FLAIR MRI.
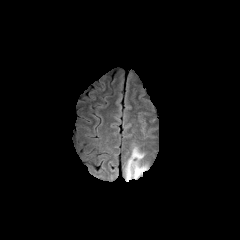
T1-weighted MR.
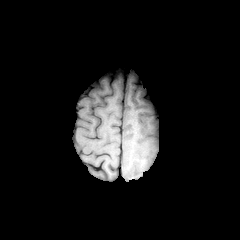
Post-contrast T1-weighted magnetic resonance.
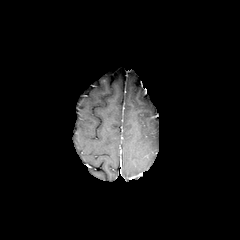
T2-weighted magnetic resonance.
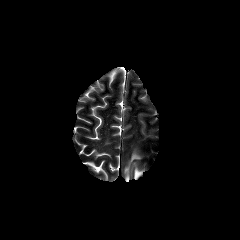
<segmentation>
  <edema>[x1=124, y1=151, x2=146, y2=181]</edema>
</segmentation>